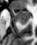
Medial temporal lobe. MRI. The posterior hippocampus appears at l=17, t=20, r=28, b=24. The anterior hippocampus appears at l=11, t=9, r=29, b=19.